CT scan slice | Slice index 152 | Pelvis | Image size 512x512 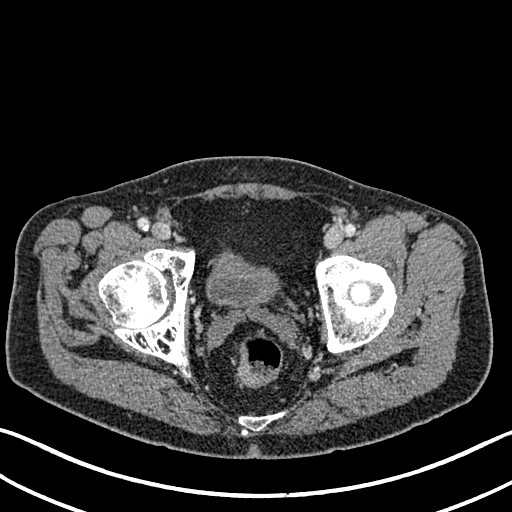 Urinary bladder = 206,250,279,306.